Slice index 124
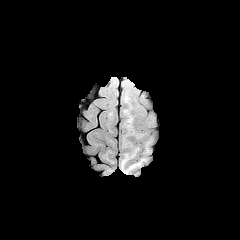
FLAIR magnetic resonance.
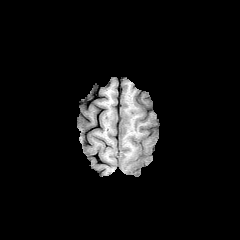
T1-weighted magnetic resonance of the same slice.
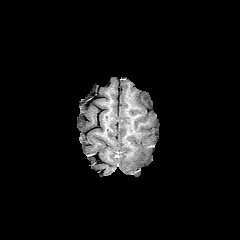
Same slice, post-contrast T1-weighted MR image.
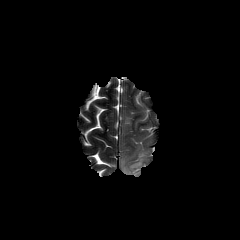
T2-weighted MR.
<segmentation>
  <edema>127 159 142 170</edema>
</segmentation>